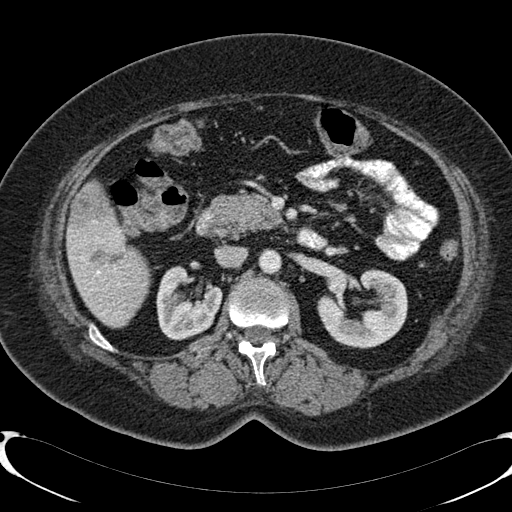

Liver. CT image.
kidney: left=305, top=259, right=406, bottom=347; left=155, top=267, right=221, bottom=338 | liver: left=66, top=207, right=147, bottom=327 | liver lesion: left=70, top=183, right=109, bottom=227; left=91, top=249, right=124, bottom=265